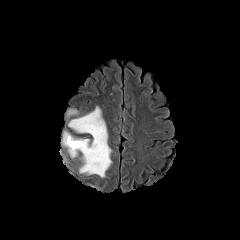
FLAIR MR.
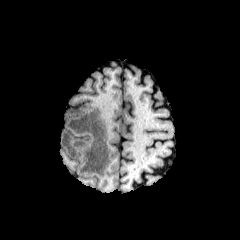
T1-weighted MR image.
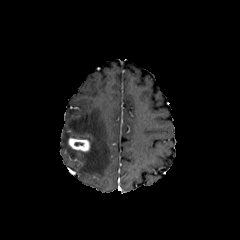
Post-contrast T1-weighted MRI of the same slice.
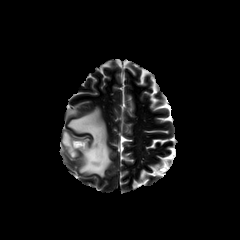
T2-weighted MR of the same slice.
Findings:
- enhancing tumor: region(69, 136, 90, 152)
- edema: region(67, 106, 112, 178); region(66, 109, 78, 117); region(61, 130, 76, 157)